240x240 px; Slice 48 of 155; Brain
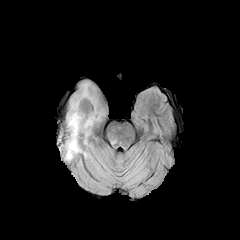
FLAIR MRI.
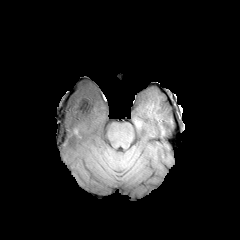
T1-weighted magnetic resonance of the same slice.
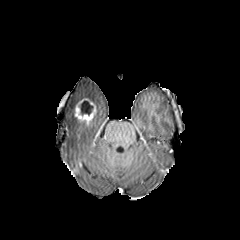
Post-contrast T1-weighted MR.
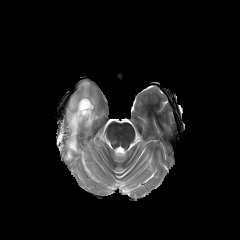
T2-weighted MRI.
The enhancing tumor is located at region(74, 101, 95, 125). The edema is at region(62, 83, 103, 161). The non-enhancing tumor core is located at region(73, 98, 94, 114).